Image width 240 mm, Image size 240x240, Brain
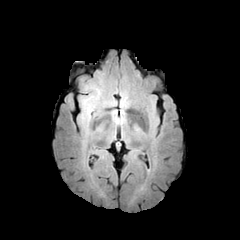
FLAIR MR image.
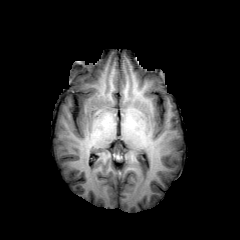
T1-weighted MR of the same slice.
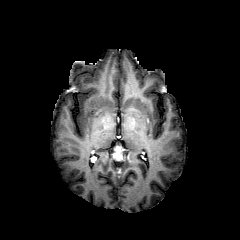
Post-contrast T1-weighted MRI of the same slice.
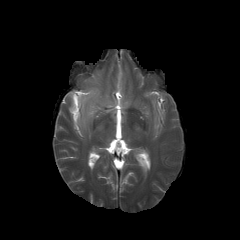
T2-weighted MR.
3 edema regions are bounded by left=117, top=91, right=131, bottom=114; left=114, top=116, right=125, bottom=126; left=79, top=86, right=104, bottom=127.